FLAIR MR image.
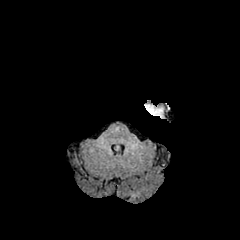
T1-weighted MRI.
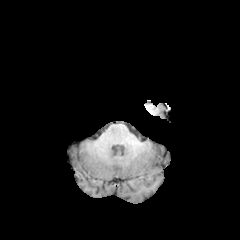
Post-contrast T1-weighted magnetic resonance.
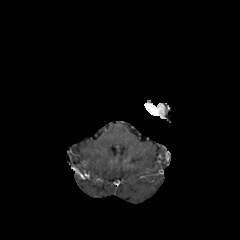
T2-weighted MRI.
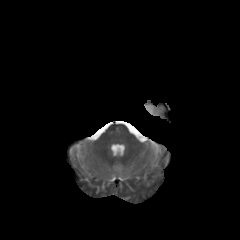
Head | 240x240 px
Findings:
* enhancing tumor: x1=144, y1=103, x2=164, y2=118